FLAIR MR.
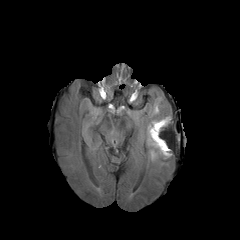
T1-weighted MR.
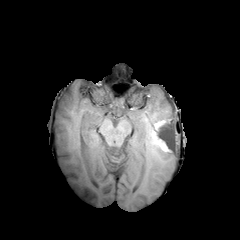
Post-contrast T1-weighted MRI.
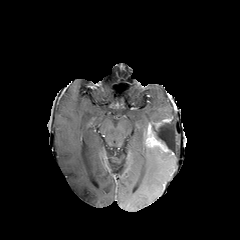
T2-weighted magnetic resonance.
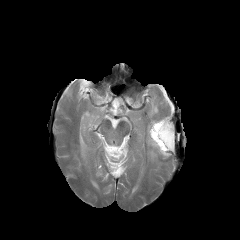
Head
{"non-enhancing_tumor_core": ["x1=152, y1=122, x2=170, y2=149"], "enhancing_tumor": ["x1=146, y1=124, x2=168, y2=152"], "edema": ["x1=148, y1=146, x2=171, y2=162", "x1=96, y1=92, x2=107, y2=102", "x1=140, y1=99, x2=169, y2=138"]}